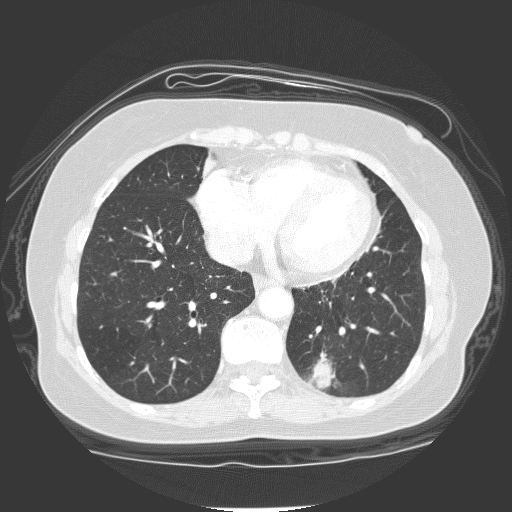
CT. Thorax. lung_tumor:
  - bbox(308, 350, 340, 389)